Abdomen; Image width 400 mm; Slice index 43; CT image
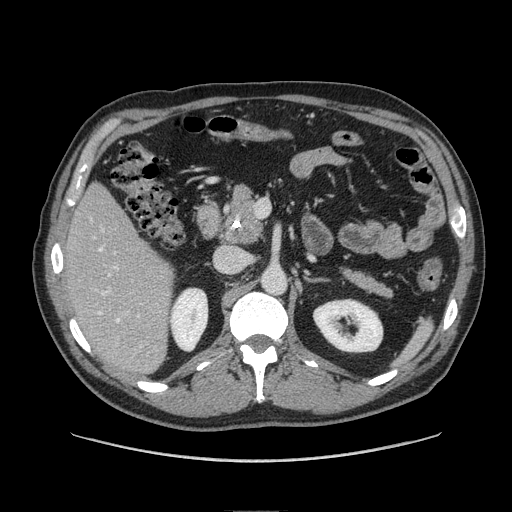
Pancreas: bounding box (335,264,396,302), (218,183,267,246).